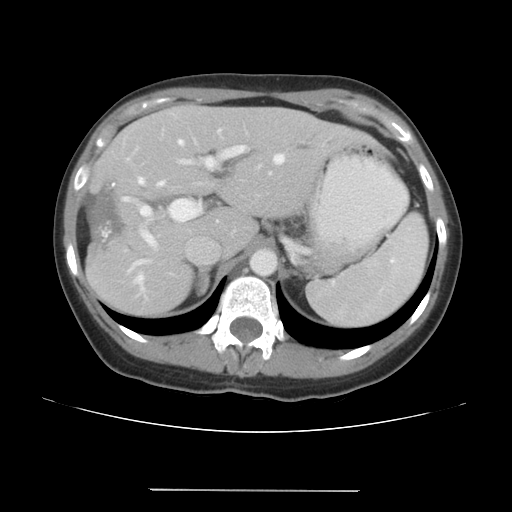

CT slice, Abdomen
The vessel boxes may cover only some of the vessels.
<segmentation>
  <hepatic_vessel>(left=273, top=154, right=285, bottom=164), (left=177, top=158, right=194, bottom=164), (left=159, top=182, right=163, bottom=184), (left=122, top=196, right=158, bottom=251), (left=139, top=178, right=143, bottom=183), (left=201, top=144, right=247, bottom=169), (left=180, top=142, right=184, bottom=146), (left=127, top=259, right=152, bottom=298), (left=168, top=199, right=202, bottom=223)</hepatic_vessel>
  <liver_tumor>(left=88, top=190, right=123, bottom=246)</liver_tumor>
</segmentation>